FLAIR MR image.
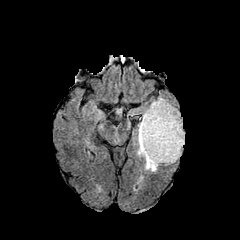
T1-weighted magnetic resonance.
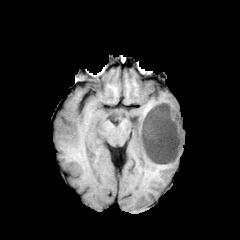
Post-contrast T1-weighted magnetic resonance.
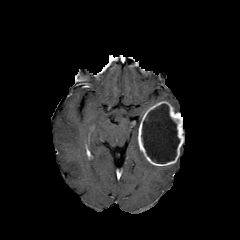
T2-weighted MR image.
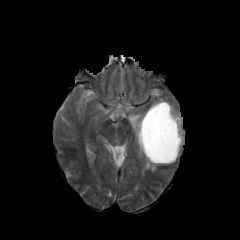
Head
enhancing_tumor:
  - [137,101,184,165]
edema:
  - [129,97,168,121]
  - [133,130,158,172]
non-enhancing_tumor_core:
  - [142,104,179,163]